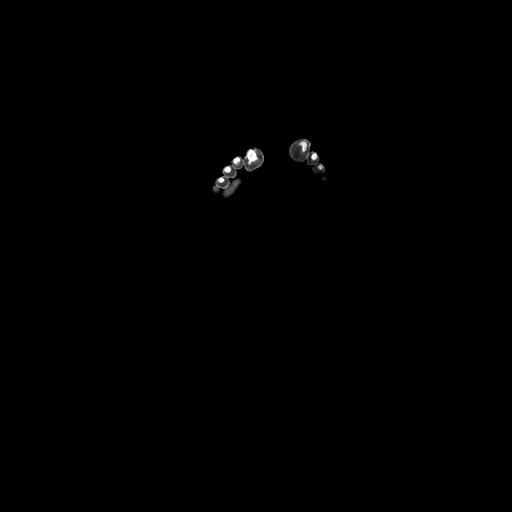
CT image, 512x512 px
<segmentation>
  <bone>box(247, 150, 257, 163)</bone>
</segmentation>